FLAIR MR.
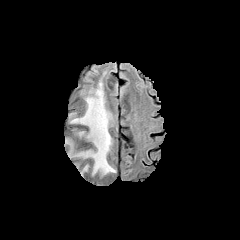
T1-weighted MR.
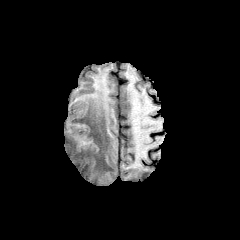
Post-contrast T1-weighted magnetic resonance.
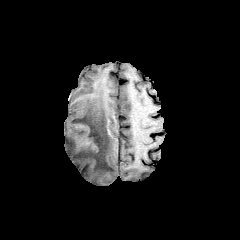
T2-weighted MR image.
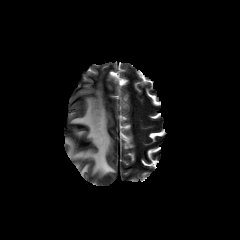
Head
Edema at [69, 82, 115, 177].